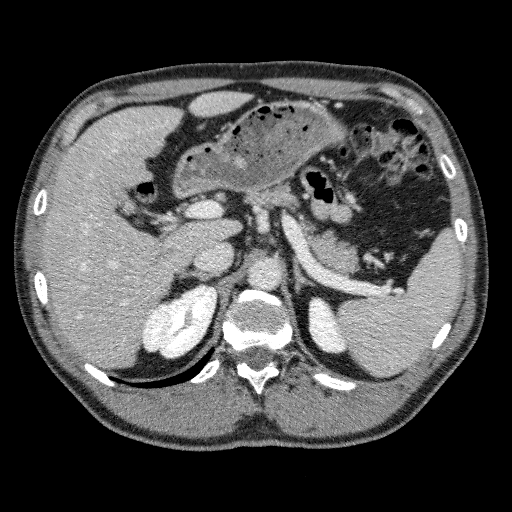

Computed tomography

Hepatic lesion = 151 246 176 265, 124 163 144 177.
Kidney = 142 286 216 357, 310 299 344 351.
Liver = 39 105 242 367, 187 90 250 117.